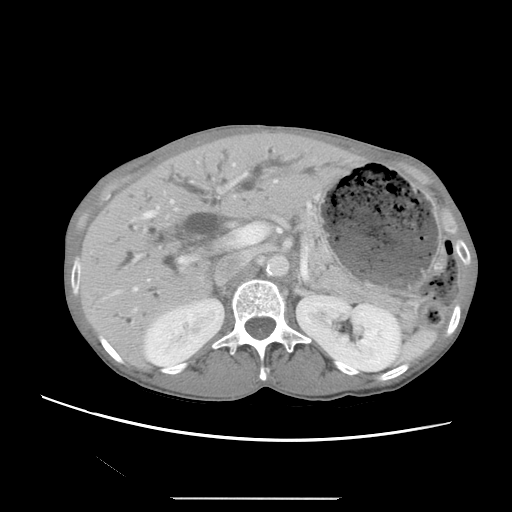
Abdomen; 512x512; CT image
pancreas:
  - {"x1": 306, "y1": 219, "x2": 415, "y2": 331}